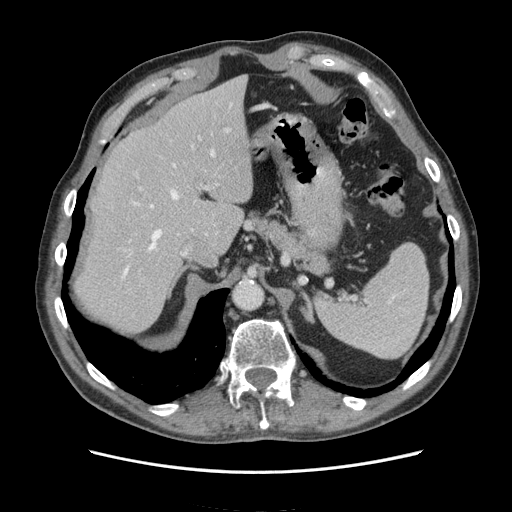
CT
Spleen = [315,245,428,357].